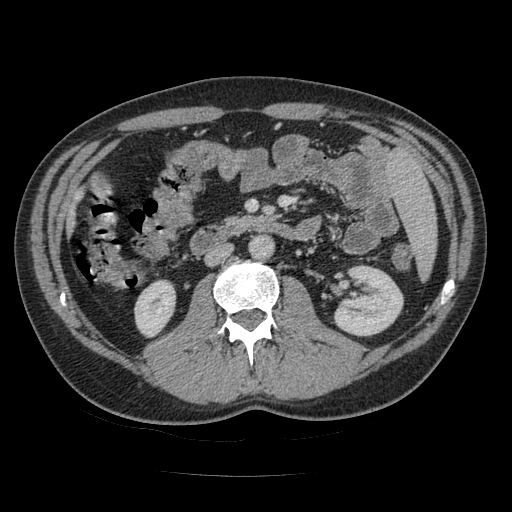

CT slice; 512x512 px; Abdomen
Pancreas — 231 216 250 221.